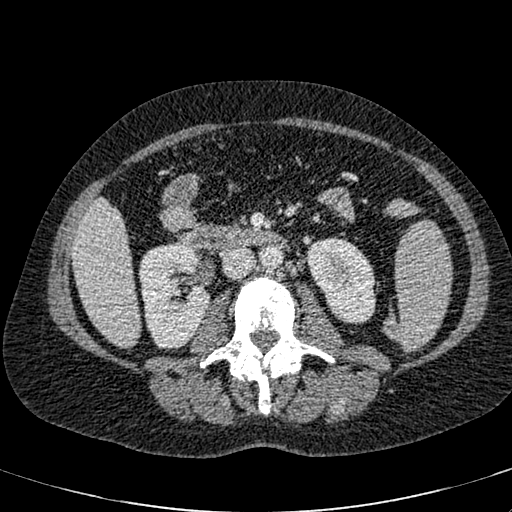 CT image, 512x512
kidney:
  - 307,238,374,322
  - 139,243,209,347
liver:
  - 73,199,139,345